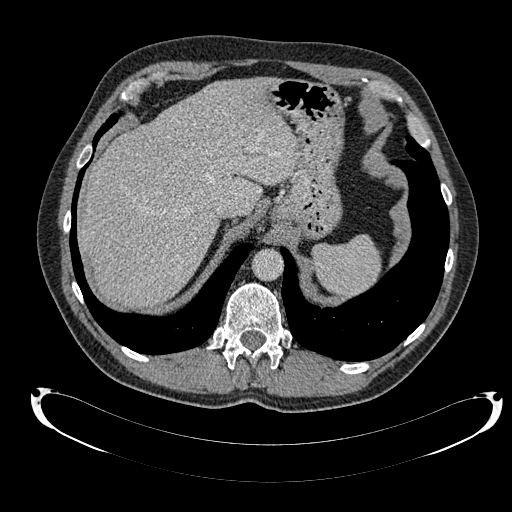

Liver | CT scan slice

liver:
  - <bbox>82, 78, 298, 307</bbox>